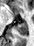

Image size 34x46 | MRI

posterior hippocampus: rect(16, 22, 27, 35)